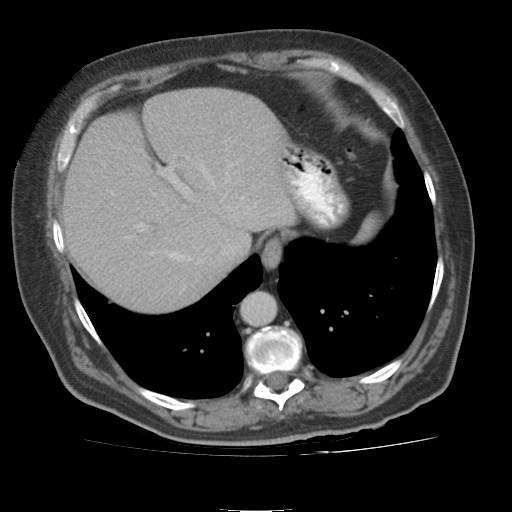

CT scan slice
Liver at x1=65, y1=90, x2=297, y2=313.